FLAIR MR.
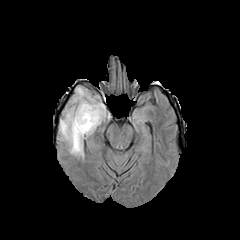
T1-weighted MR image.
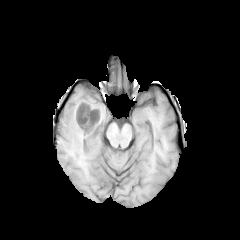
Post-contrast T1-weighted MR.
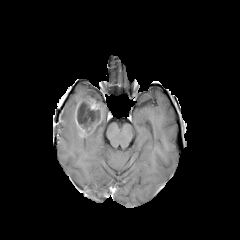
T2-weighted MR image.
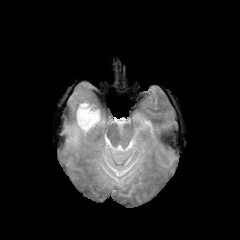
Segmented structures:
- non-enhancing tumor core: region(75, 100, 102, 133)
- edema: region(60, 87, 110, 157)